FLAIR MRI.
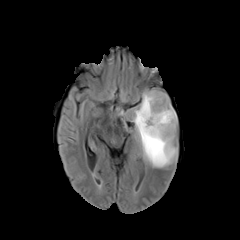
T1-weighted MR.
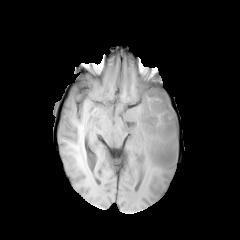
Post-contrast T1-weighted magnetic resonance.
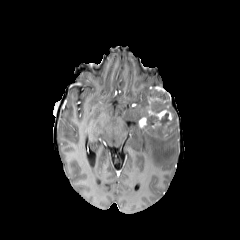
T2-weighted MR image.
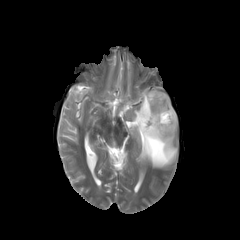
240x240. Brain.
{"edema": ["(116, 88, 178, 169)"], "non-enhancing_tumor_core": ["(139, 87, 173, 132)"], "enhancing_tumor": ["(139, 117, 146, 127)", "(148, 109, 171, 119)"]}